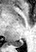 Magnetic resonance | 36x52 px
posterior_hippocampus:
  - 13:41:23:46